CT image | 512x512 px 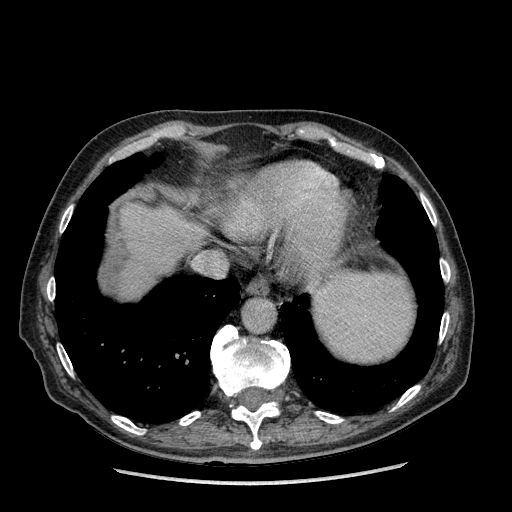 Segmented structures:
• liver: 113 204 204 293